Head
FLAIR magnetic resonance.
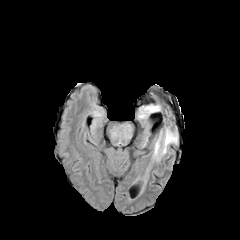
T1-weighted MR image.
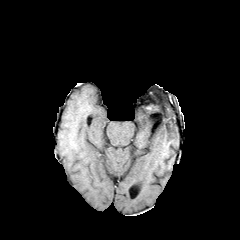
Post-contrast T1-weighted MRI.
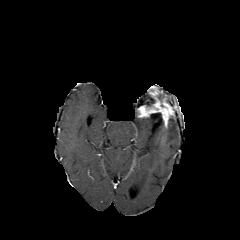
T2-weighted MR.
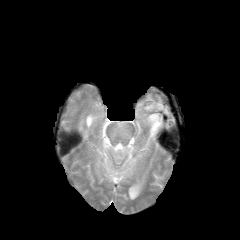
non-enhancing tumor core: region(159, 124, 168, 142) | edema: region(124, 129, 131, 140); region(153, 129, 176, 161) | enhancing tumor: region(138, 99, 171, 120)